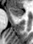 MRI. Hippocampus. The anterior hippocampus appears at rect(9, 7, 23, 17).